Head; Field of view 240 mm wide, 1.00 mm slice spacing
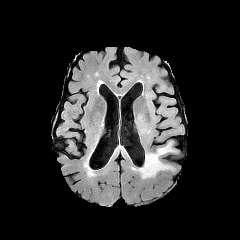
FLAIR MR image.
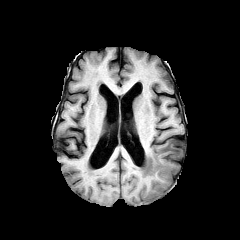
Same slice, T1-weighted MR image.
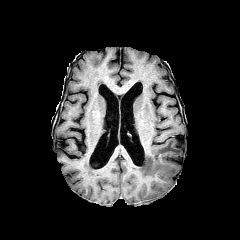
Post-contrast T1-weighted MR image.
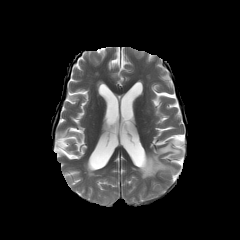
Same slice, T2-weighted magnetic resonance.
<segmentation>
  <edema>131 141 178 178</edema>
</segmentation>